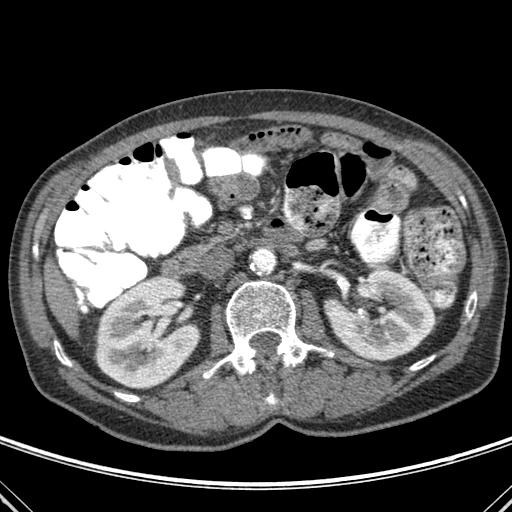

CT scan slice

Segmented structures:
• kidney: {"x1": 325, "y1": 270, "x2": 434, "y2": 359}, {"x1": 179, "y1": 308, "x2": 190, "y2": 319}, {"x1": 97, "y1": 277, "x2": 198, "y2": 387}
• bone: {"x1": 410, "y1": 356, "x2": 434, "y2": 370}, {"x1": 466, "y1": 292, "x2": 476, "y2": 318}, {"x1": 241, "y1": 208, "x2": 251, "y2": 218}, {"x1": 54, "y1": 340, "x2": 71, "y2": 366}, {"x1": 267, "y1": 393, "x2": 276, "y2": 404}, {"x1": 115, "y1": 392, "x2": 139, "y2": 401}, {"x1": 337, "y1": 276, "x2": 348, "y2": 293}, {"x1": 203, "y1": 281, "x2": 333, "y2": 378}
• liver: {"x1": 45, "y1": 259, "x2": 79, "y2": 335}